Slice 98 of 155.
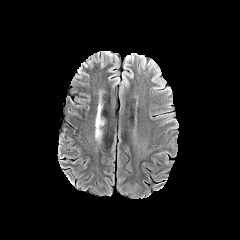
FLAIR MRI.
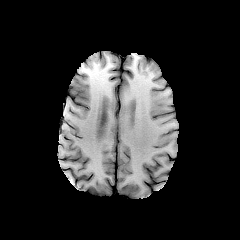
T1-weighted MR.
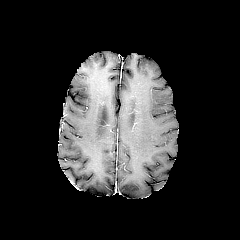
Post-contrast T1-weighted MRI of the same slice.
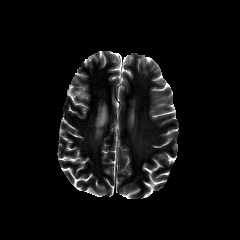
Same slice, T2-weighted MRI.
Segmented structures:
- edema: 94, 107, 105, 134